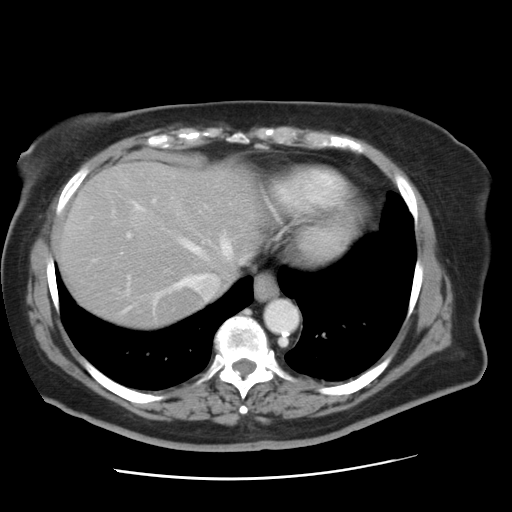 CT slice
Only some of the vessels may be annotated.
10 hepatic vessel regions appear at 180:239:210:260, 127:275:129:279, 123:307:128:311, 153:293:160:307, 133:202:141:208, 152:198:155:200, 171:273:218:299, 127:233:129:236, 220:237:231:259, 126:286:128:293.